Slice index 17; MR
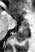

Anterior hippocampus: bounding box left=14, top=15, right=16, bottom=18; left=9, top=14, right=12, bottom=16; left=20, top=20, right=27, bottom=23.
Posterior hippocampus: bounding box left=13, top=24, right=28, bottom=42.